FLAIR magnetic resonance.
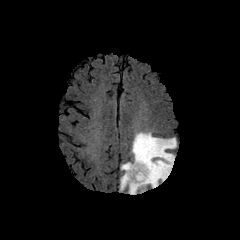
T1-weighted magnetic resonance.
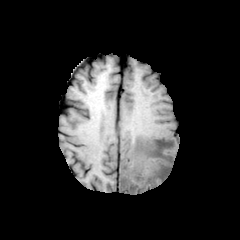
Post-contrast T1-weighted MRI.
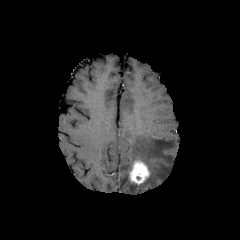
T2-weighted magnetic resonance.
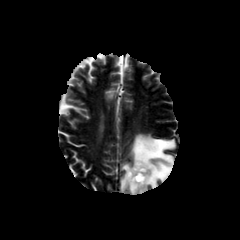
Brain
Edema = [120, 131, 176, 194].
Enhancing tumor = [128, 159, 151, 187].